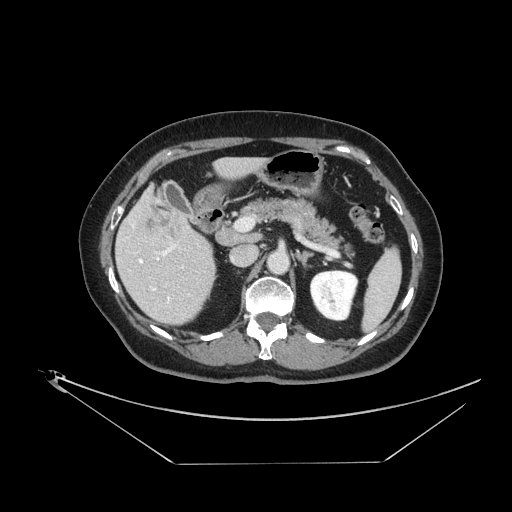 Computed tomography
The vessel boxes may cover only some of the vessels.
<segmentation>
  <liver_tumor><bbox>143, 204, 183, 238</bbox></liver_tumor>
  <hepatic_vessel><bbox>151, 287, 155, 290</bbox>, <bbox>237, 219, 251, 229</bbox>, <bbox>167, 296, 169, 302</bbox>, <bbox>156, 243, 176, 259</bbox>, <bbox>138, 258, 142, 263</bbox></hepatic_vessel>
</segmentation>